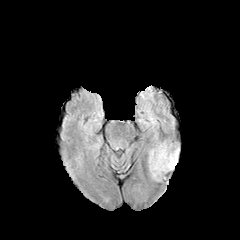
FLAIR MR image.
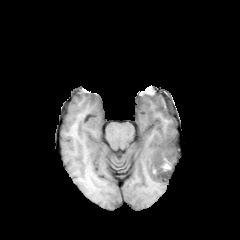
T1-weighted magnetic resonance.
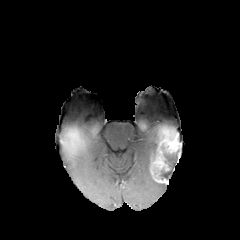
Post-contrast T1-weighted magnetic resonance.
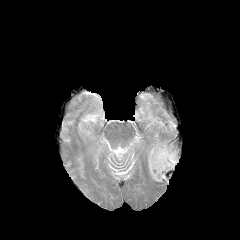
T2-weighted MR.
The edema is located at 148:142:162:178. The enhancing tumor is located at 165:140:181:150. The non-enhancing tumor core is at 150:142:183:184.